Slice 34/44, CT, 512x512 px

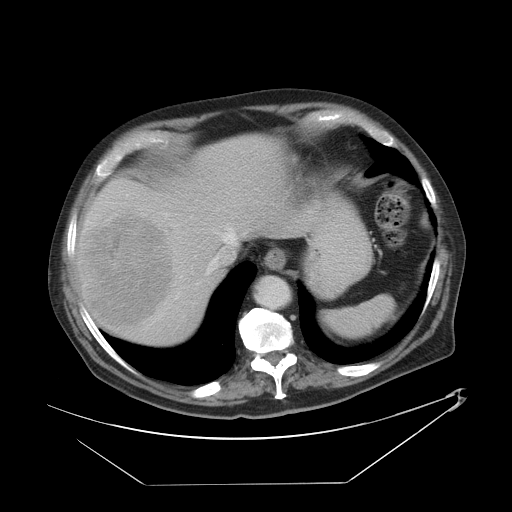

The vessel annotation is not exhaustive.
The liver tumor is bounded by (left=81, top=214, right=174, bottom=327). 3 hepatic vessel regions are located at (left=214, top=226, right=235, bottom=243), (left=165, top=213, right=167, bottom=215), (left=206, top=256, right=218, bottom=274).